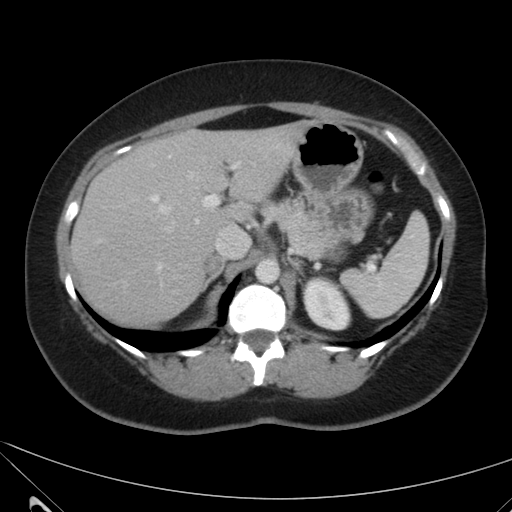
Liver | Computed tomography | 512x512

The kidney is bounded by bbox=[305, 281, 348, 328]. The liver lies within bbox=[69, 124, 301, 323].